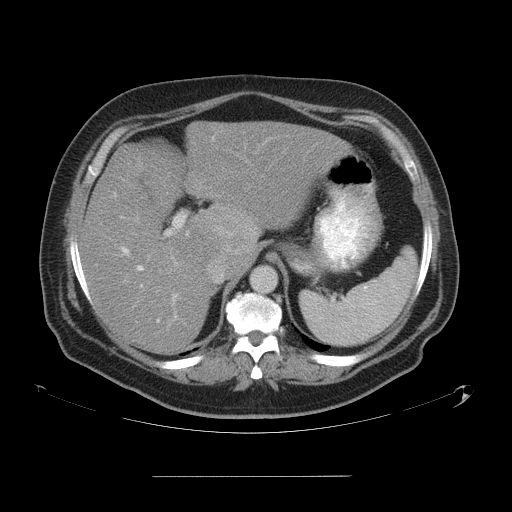 Computed tomography. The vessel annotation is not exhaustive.
Findings:
- hepatic vessel: 137,265,143,270; 157,319,158,321; 141,285,143,290; 172,212,185,228; 194,218,197,220; 172,294,177,302; 121,216,123,218; 148,256,149,258; 164,230,171,235; 113,192,116,196; 120,247,128,255; 186,231,188,236
- liver tumor: 219,222,245,254